Abdomen; CT slice 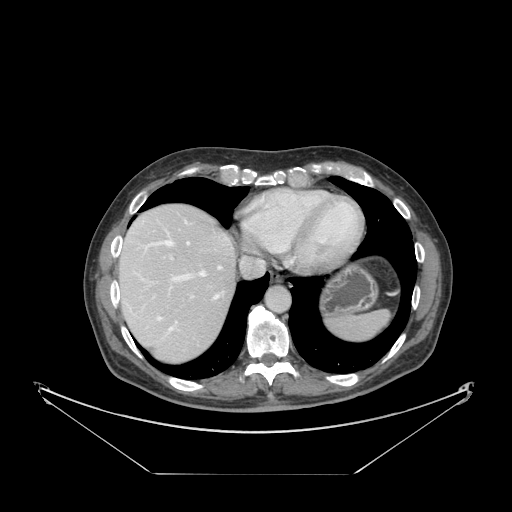 The spleen is located at (326,311,389,342).